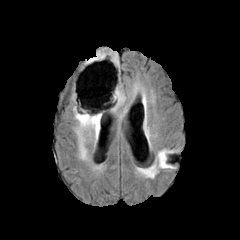
FLAIR MR.
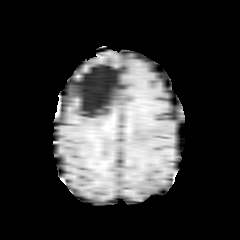
T1-weighted MR image of the same slice.
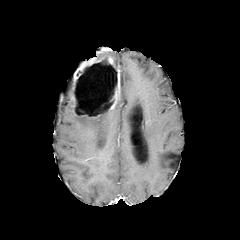
Post-contrast T1-weighted magnetic resonance.
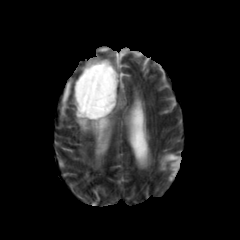
T2-weighted MRI.
Head
<segmentation>
  <non-enhancing_tumor_core>box(118, 72, 122, 99); box(74, 86, 117, 119)</non-enhancing_tumor_core>
  <enhancing_tumor>box(114, 80, 120, 101)</enhancing_tumor>
  <edema>box(72, 91, 101, 159); box(144, 124, 150, 137); box(108, 51, 119, 67); box(132, 83, 140, 97); box(158, 150, 173, 169); box(110, 82, 132, 120)</edema>
</segmentation>